Field of view 345 mm wide, 7.50 mm slice spacing; Abdomen; CT slice 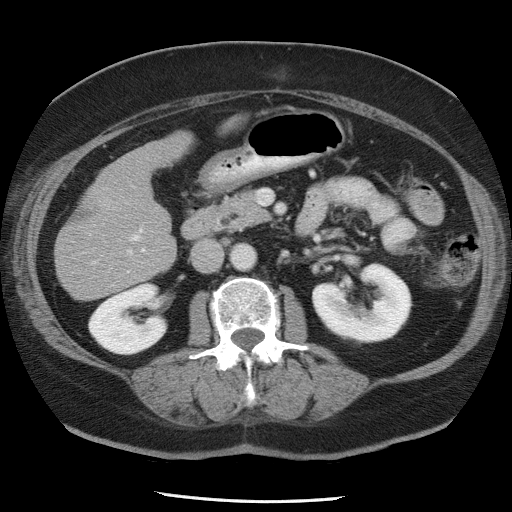
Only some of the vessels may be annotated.
The hepatic vessel is at x1=133 y1=235 x2=137 y2=239. The liver tumor is bounded by x1=69 y1=205 x2=104 y2=227.